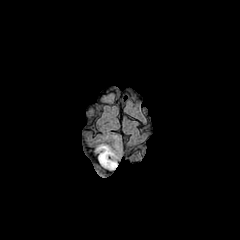
FLAIR MRI.
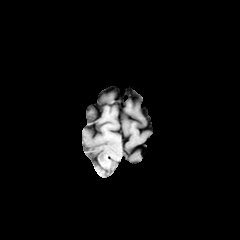
T1-weighted MR image.
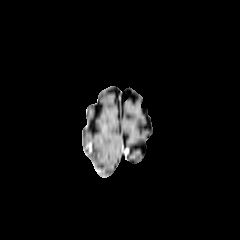
Post-contrast T1-weighted MR.
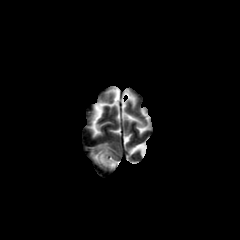
T2-weighted MR image of the same slice.
Head.
edema:
  - 94 144 120 169